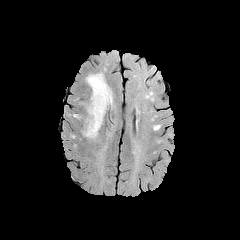
FLAIR MR image.
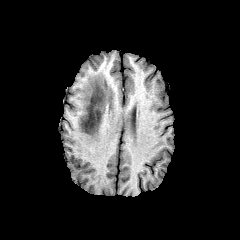
T1-weighted MRI.
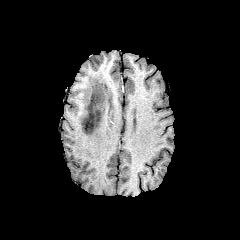
Same slice, post-contrast T1-weighted magnetic resonance.
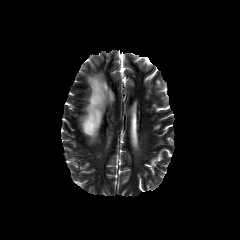
Same slice, T2-weighted MR.
Edema = box=[84, 77, 113, 140].
Non-enhancing tumor core = box=[83, 89, 102, 132]; box=[86, 72, 106, 82].